Slice 100/155, Brain
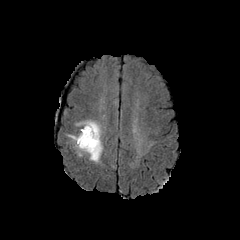
FLAIR magnetic resonance.
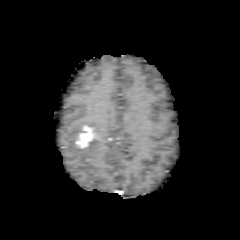
T1-weighted magnetic resonance.
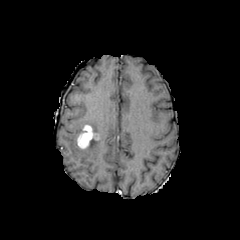
Post-contrast T1-weighted MR image of the same slice.
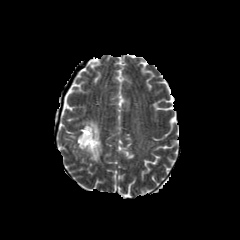
T2-weighted MR.
* edema: 75:120:102:161
* enhancing tumor: 77:124:99:149